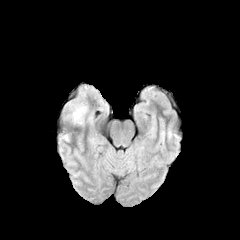
FLAIR MR.
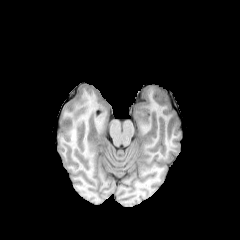
T1-weighted magnetic resonance.
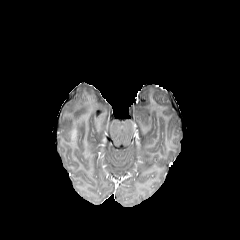
Post-contrast T1-weighted magnetic resonance of the same slice.
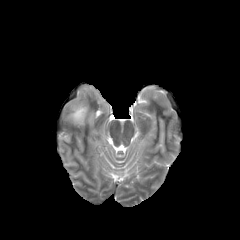
T2-weighted MR image.
Head
2 edema regions are bounded by region(66, 92, 87, 123); region(84, 103, 91, 121). The non-enhancing tumor core is bounded by region(74, 100, 87, 123).